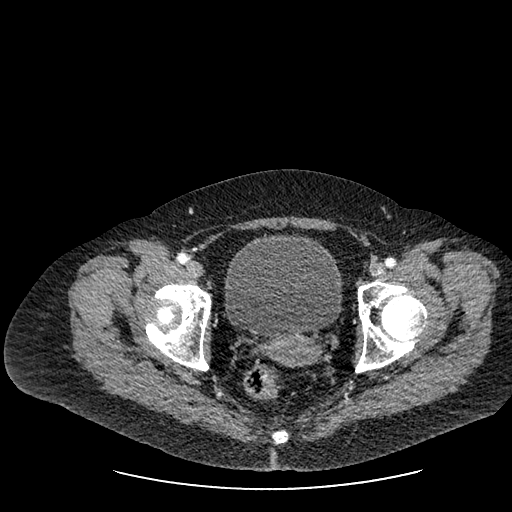 512x512, Lower abdomen, CT
urinary_bladder:
  - box=[225, 233, 341, 337]